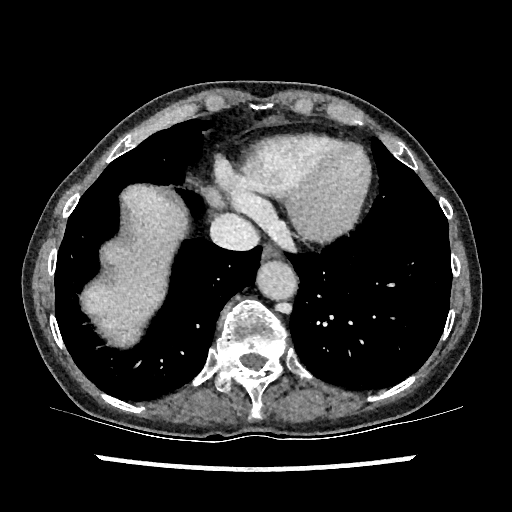

CT
liver: 83,185,185,344; 206,189,221,206